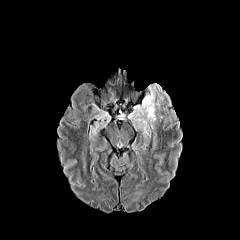
FLAIR MR image.
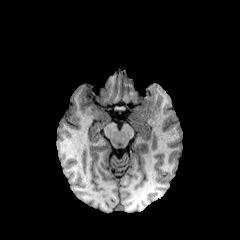
Same slice, T1-weighted MRI.
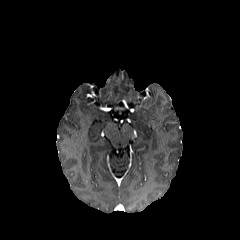
Same slice, post-contrast T1-weighted MR.
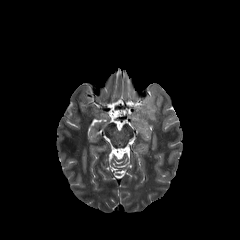
T2-weighted MRI.
Image size 240x240; Brain
Annotated regions:
• edema: [128, 85, 163, 142]